CT, Slice 515/624
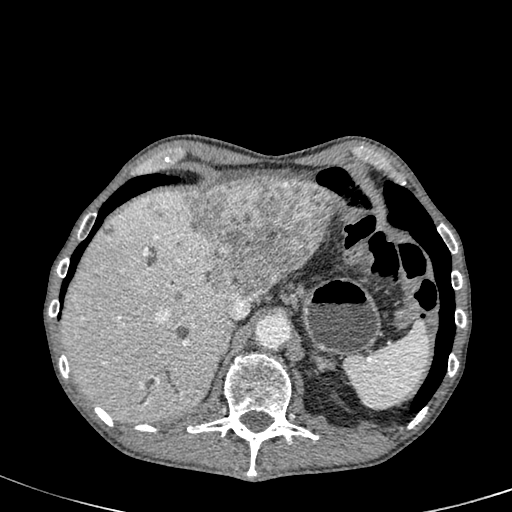
<segmentation>
  <focal_liver_lesion><bbox>184, 179, 338, 299</bbox></focal_liver_lesion>
  <liver><bbox>62, 191, 240, 422</bbox></liver>
</segmentation>